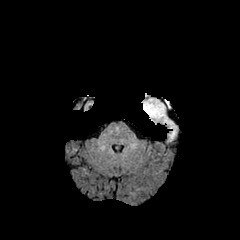
FLAIR MR.
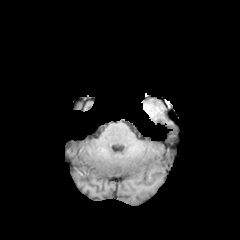
Same slice, T1-weighted MRI.
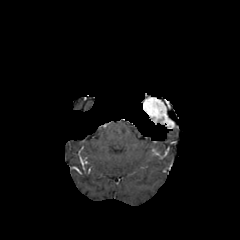
Post-contrast T1-weighted magnetic resonance.
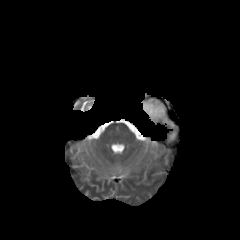
T2-weighted MR of the same slice.
Head
The enhancing tumor is bounded by rect(143, 98, 174, 126).